FLAIR MR.
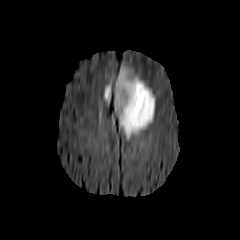
T1-weighted MR image.
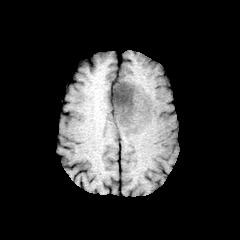
Post-contrast T1-weighted MRI.
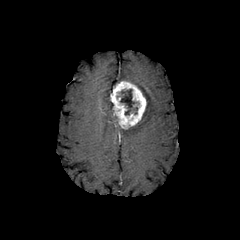
T2-weighted MR image.
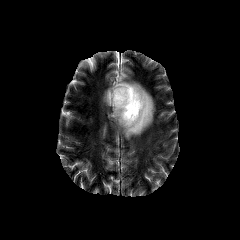
Image size 240x240
edema: bbox(103, 84, 110, 104); bbox(116, 66, 155, 139) | non-enhancing tumor core: bbox(120, 89, 139, 115) | enhancing tumor: bbox(109, 80, 146, 129)